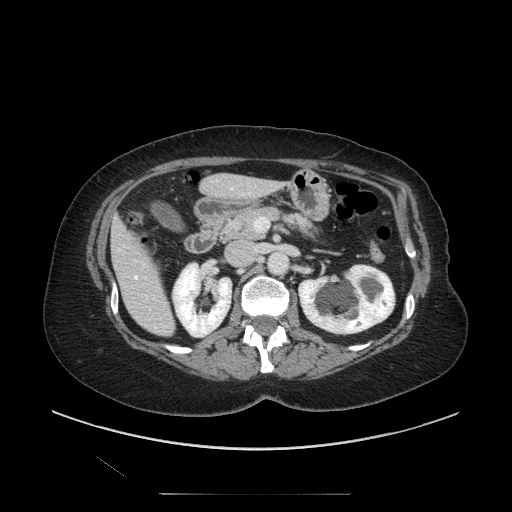 CT slice. Pancreas — [220,207,315,241].